Head; Image size 240x240
FLAIR magnetic resonance.
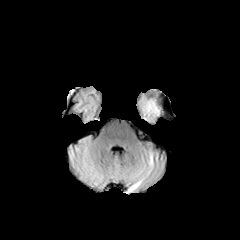
T1-weighted MR.
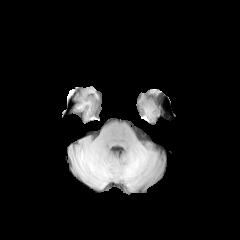
Post-contrast T1-weighted MRI.
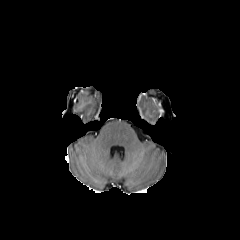
T2-weighted MRI.
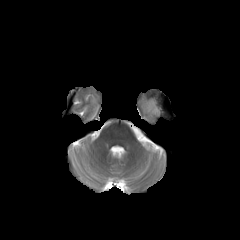
The edema lies within 139 95 163 121.